CT 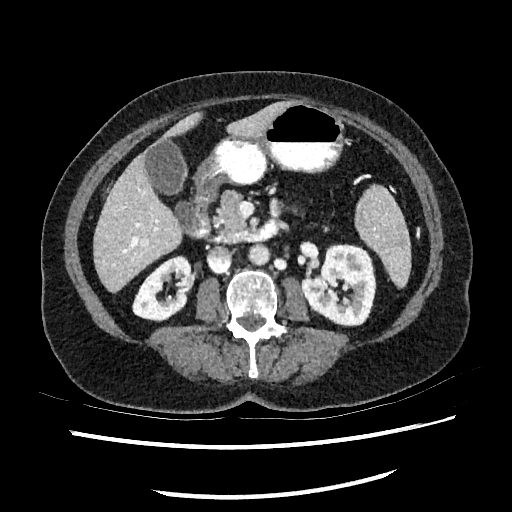

3 liver regions appear at bbox=[228, 102, 286, 138]; bbox=[160, 113, 200, 141]; bbox=[94, 150, 182, 292]. 3 kidney regions appear at bbox=[133, 257, 190, 319]; bbox=[306, 246, 318, 265]; bbox=[302, 246, 374, 324].